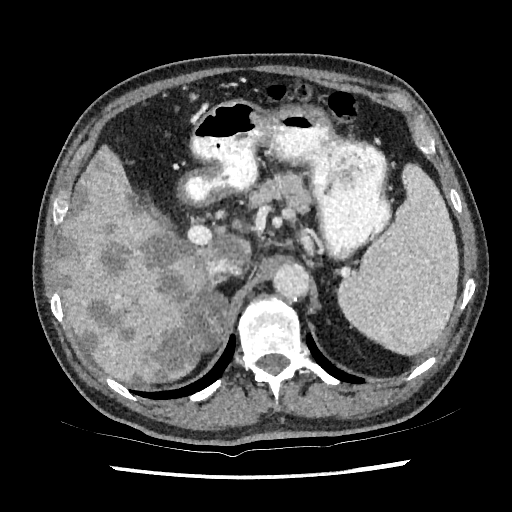
Abdomen, CT scan slice
focal_liver_lesion:
  - x1=105 y1=223 x2=114 y2=233
  - x1=87 y1=297 x2=198 y2=380
  - x1=97 y1=160 x2=103 y2=168
  - x1=133 y1=374 x2=141 y2=381
  - x1=79 y1=334 x2=97 y2=350
  - x1=59 y1=269 x2=74 y2=290
  - x1=211 y1=236 x2=246 y2=263
  - x1=126 y1=195 x2=143 y2=214
  - x1=97 y1=240 x2=128 y2=277
  - x1=154 y1=270 x2=191 y2=312
  - x1=59 y1=237 x2=83 y2=262
  - x1=66 y1=185 x2=90 y2=220
  - x1=144 y1=231 x2=199 y2=267
liver:
  - x1=59 y1=146 x2=217 y2=381
  - x1=165 y1=358 x2=197 y2=380
  - x1=235 y1=238 x2=250 y2=265